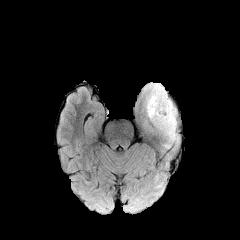
FLAIR magnetic resonance.
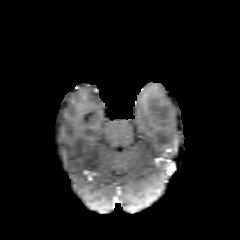
T1-weighted MR image.
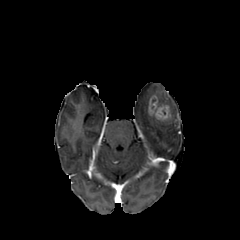
Post-contrast T1-weighted MRI.
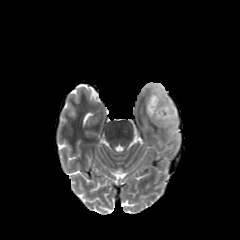
Same slice, T2-weighted MR image.
Head
<segmentation>
  <enhancing_tumor>box(148, 95, 170, 120)</enhancing_tumor>
  <edema>box(145, 83, 179, 142)</edema>
</segmentation>